FLAIR MRI.
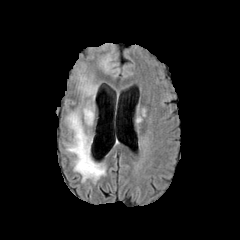
T1-weighted MR image.
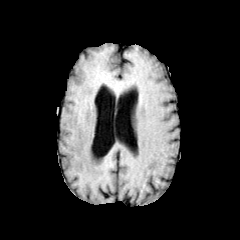
Post-contrast T1-weighted MRI.
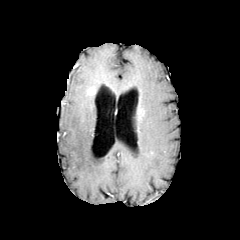
T2-weighted magnetic resonance.
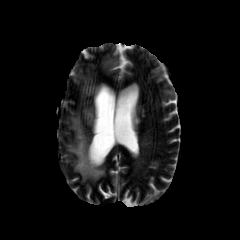
240x240 px.
edema: l=66, t=105, r=105, b=183; l=77, t=74, r=95, b=98 | non-enhancing tumor core: l=86, t=86, r=95, b=95